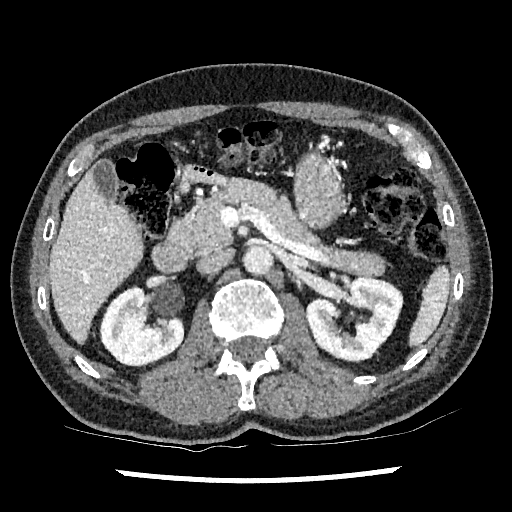

Computed tomography; 512x512 px
liver: box=[49, 163, 142, 343] | kidney: box=[307, 278, 401, 359]; box=[101, 288, 183, 364]